Slice 66/109 | MR image

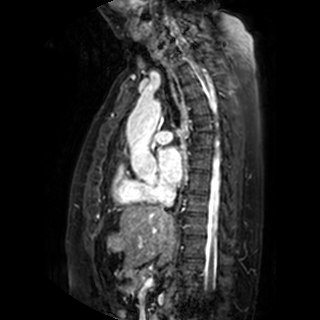

- left atrium: bbox(159, 148, 182, 184)